Field of view 353x353 mm; CT image; Slice 68/422; Lower abdomen
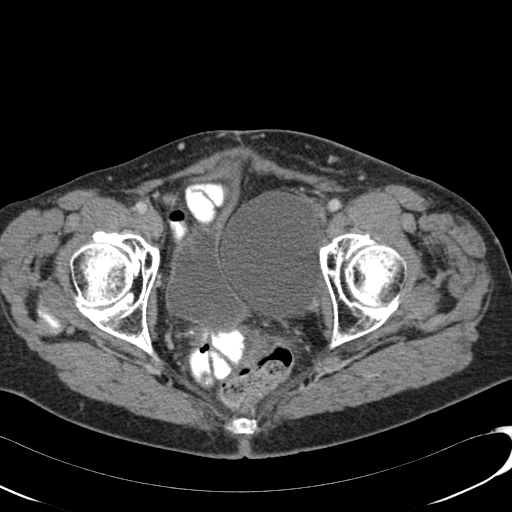
urinary_bladder:
  - <box>165,166,248,329</box>
  - <box>174,198,188,215</box>